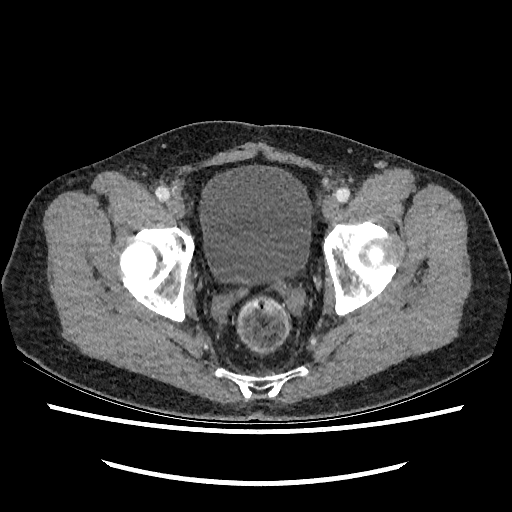
CT
Urinary bladder = box(199, 164, 313, 287).